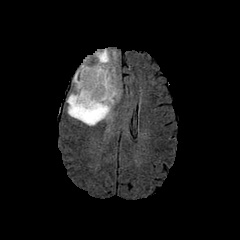
FLAIR magnetic resonance.
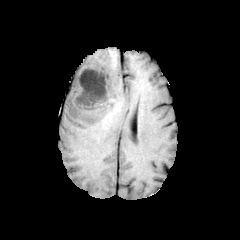
T1-weighted MR image of the same slice.
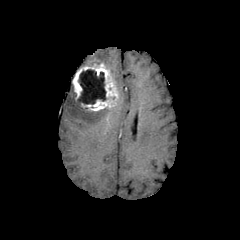
Post-contrast T1-weighted MRI.
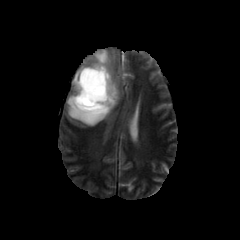
T2-weighted MR image.
{"edema": ["l=66, t=90, r=111, b=126", "l=94, t=48, r=119, b=96"], "non-enhancing_tumor_core": ["l=76, t=69, r=105, b=105"], "enhancing_tumor": ["l=72, t=57, r=118, b=111"]}